Brain
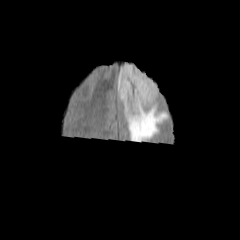
FLAIR MR image.
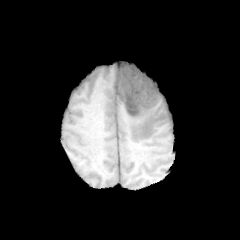
T1-weighted MR of the same slice.
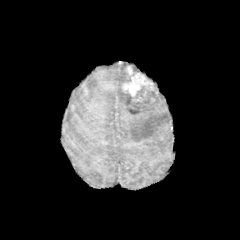
Post-contrast T1-weighted MR image of the same slice.
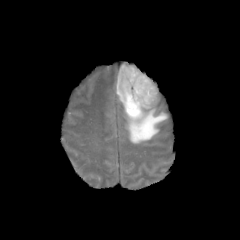
T2-weighted MR image.
2 non-enhancing tumor core regions are located at bbox(127, 108, 140, 113); bbox(124, 82, 158, 108). The edema lies within bbox(116, 62, 169, 143). The enhancing tumor is at bbox(121, 64, 154, 102).